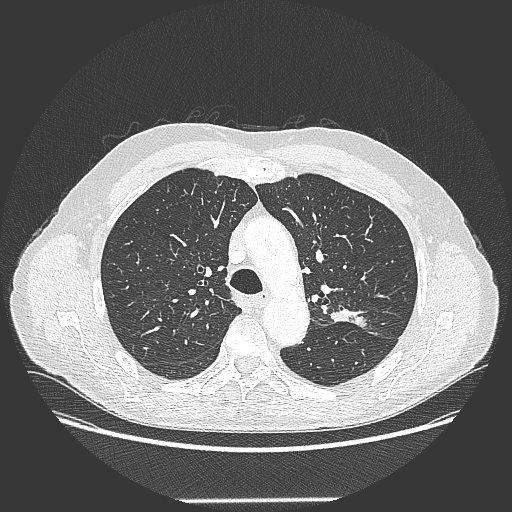
CT scan slice
The lung tumor is bounded by box(329, 309, 366, 328).